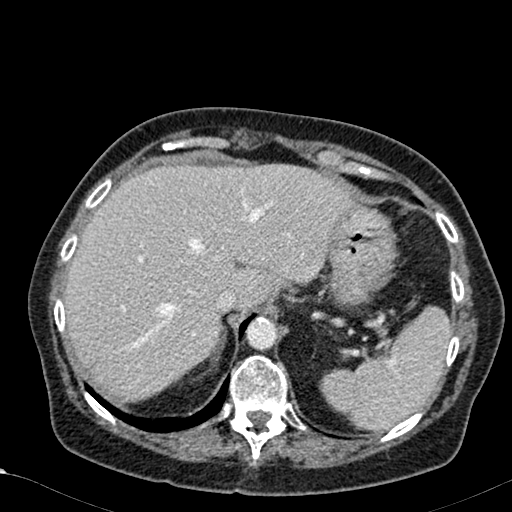 Liver. CT. Image size 512x512.
{
  "liver": [
    "box=[66, 164, 351, 400]"
  ]
}